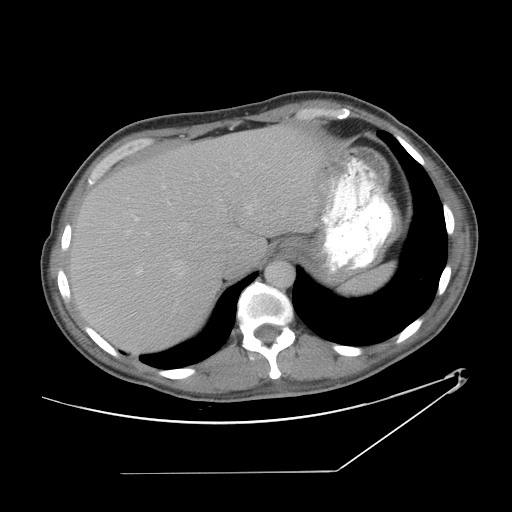
Abdomen, 512x512 px, CT slice
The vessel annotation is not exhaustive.
hepatic vessel: <bbox>172, 261, 183, 276</bbox>, <bbox>163, 185, 165, 188</bbox>, <bbox>178, 224, 186, 229</bbox>, <bbox>247, 205, 252, 214</bbox>, <bbox>146, 233, 149, 236</bbox>, <bbox>137, 269, 142, 273</bbox>, <bbox>131, 210, 138, 220</bbox>, <bbox>128, 231, 129, 232</bbox>, <bbox>233, 173, 238, 176</bbox>